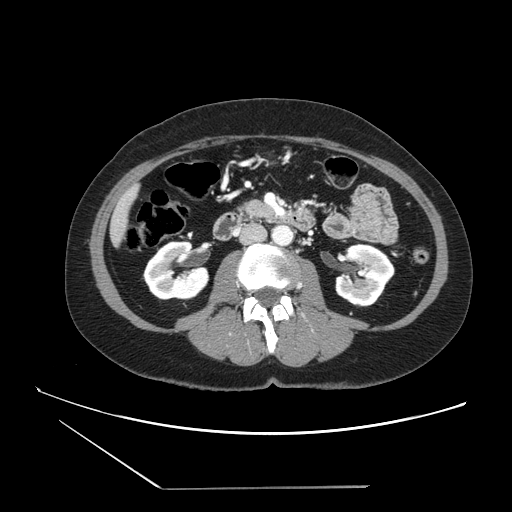 Abdomen. CT image.
pancreas:
  - 242 200 272 217